240x240, Head
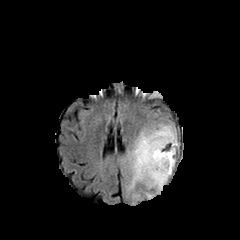
FLAIR MR image.
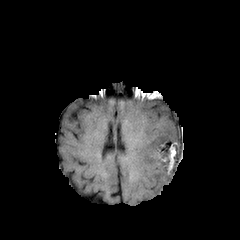
Same slice, T1-weighted magnetic resonance.
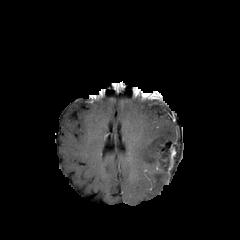
Post-contrast T1-weighted MR.
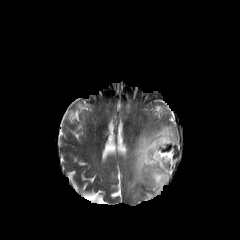
T2-weighted MR image of the same slice.
The edema is at bbox(126, 122, 179, 199). The enhancing tumor is bounded by bbox(170, 148, 175, 164).